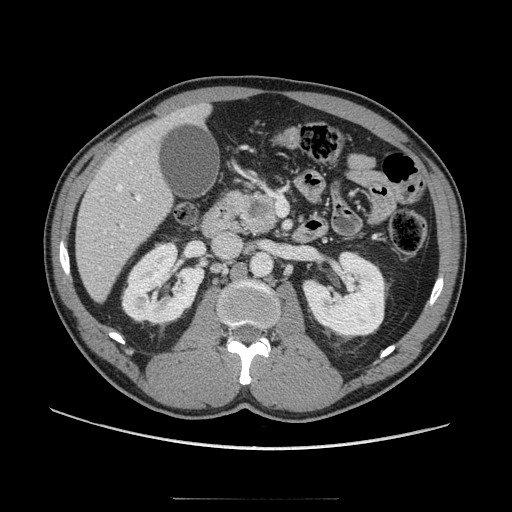 CT image; 512x512
The pancreas lies within (225,191,278,235). The pancreatic tumor is at (244,196,275,218).